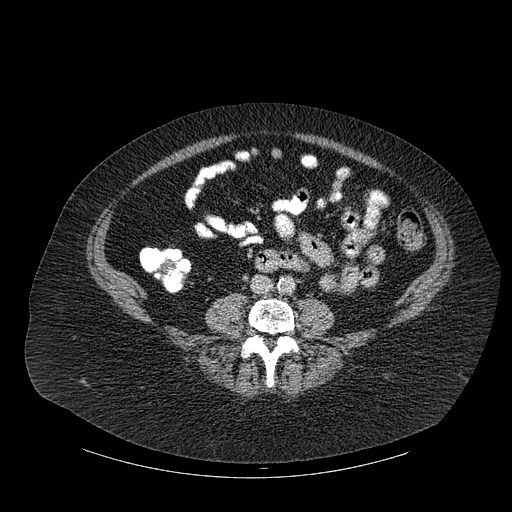 CT
The bone is located at box=[242, 299, 298, 386].